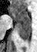
MR. {"posterior_hippocampus": ["box=[17, 23, 30, 40]"], "anterior_hippocampus": ["box=[10, 8, 30, 22]"]}